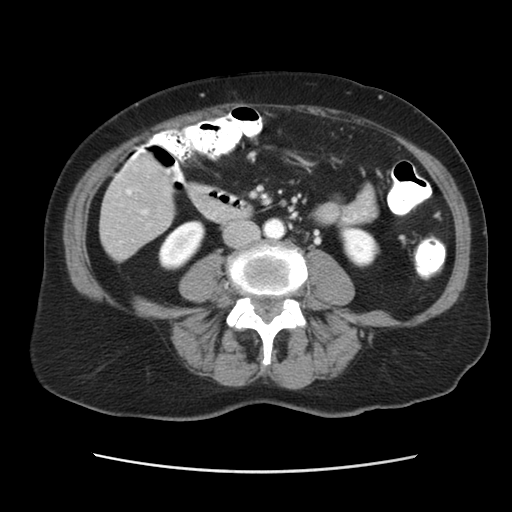 Image size 512x512 | Liver | CT scan slice
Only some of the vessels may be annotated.
hepatic_vessel:
  - [142,210,148,214]
  - [127,190,131,193]